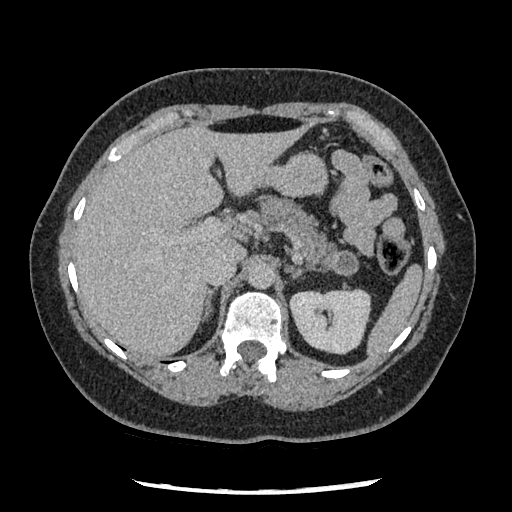

CT scan slice
Pancreas: bounding box [x1=260, y1=197, x2=344, y2=270].
Pancreatic tumor: bounding box [x1=330, y1=251, x2=359, y2=275].